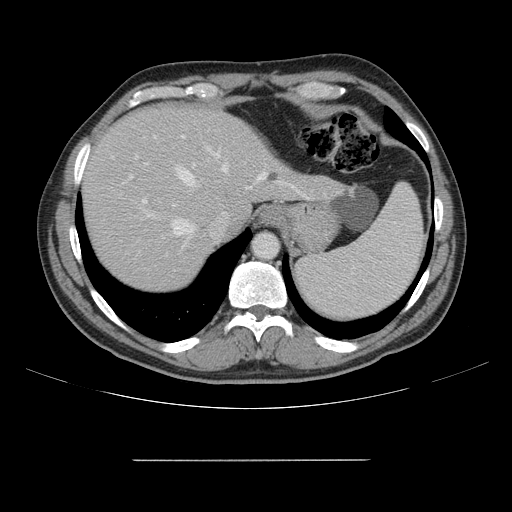 CT image, Liver
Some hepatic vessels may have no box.
{
  "hepatic_vessel": [
    "x1=130 y1=175 x2=132 y2=178",
    "x1=135 y1=156 x2=137 y2=159",
    "x1=259 y1=173 x2=266 y2=179",
    "x1=146 y1=212 x2=150 y2=215",
    "x1=172 y1=219 x2=193 y2=245",
    "x1=222 y1=165 x2=227 y2=171",
    "x1=182 y1=135 x2=185 y2=138",
    "x1=215 y1=148 x2=219 y2=156",
    "x1=246 y1=186 x2=250 y2=188",
    "x1=206 y1=146 x2=210 y2=151",
    "x1=192 y1=163 x2=194 y2=166",
    "x1=143 y1=199 x2=145 y2=202"
  ],
  "liver_tumor": [
    "x1=266 y1=172 x2=279 y2=182"
  ]
}